Computed tomography; Field of view 400x400 mm

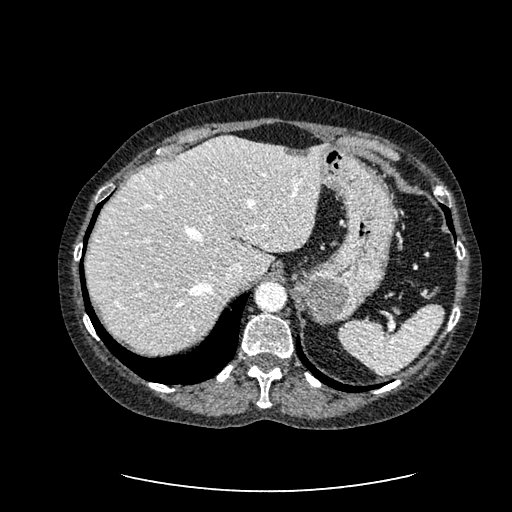
The focal liver lesion lies within region(284, 147, 311, 157). The liver lies within region(85, 136, 332, 351).